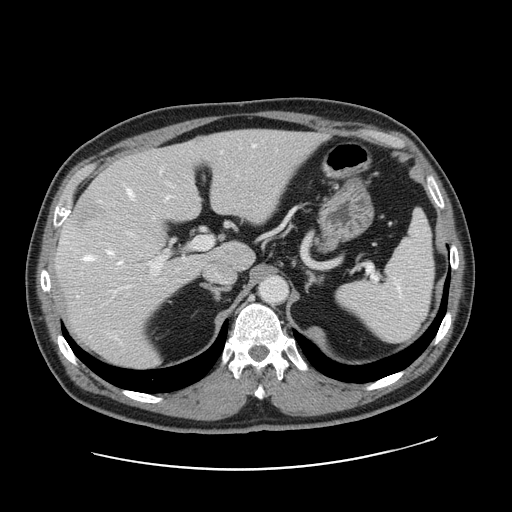
Abdomen; CT
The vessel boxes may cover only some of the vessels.
Liver tumor = {"x1": 71, "y1": 205, "x2": 105, "y2": 227}.
Top 15 of 17 hepatic vessel regions = {"x1": 112, "y1": 290, "x2": 116, "y2": 295}, {"x1": 191, "y1": 142, "x2": 195, "y2": 145}, {"x1": 108, "y1": 247, "x2": 113, "y2": 255}, {"x1": 166, "y1": 195, "x2": 172, "y2": 199}, {"x1": 127, "y1": 189, "x2": 134, "y2": 199}, {"x1": 212, "y1": 190, "x2": 225, "y2": 211}, {"x1": 119, "y1": 286, "x2": 128, "y2": 288}, {"x1": 168, "y1": 183, "x2": 171, "y2": 185}, {"x1": 200, "y1": 140, "x2": 203, "y2": 144}, {"x1": 83, "y1": 254, "x2": 94, "y2": 259}, {"x1": 182, "y1": 253, "x2": 186, "y2": 259}, {"x1": 126, "y1": 231, "x2": 134, "y2": 236}, {"x1": 253, "y1": 143, "x2": 257, "y2": 146}, {"x1": 149, "y1": 244, "x2": 173, "y2": 272}, {"x1": 118, "y1": 260, "x2": 121, "y2": 264}.